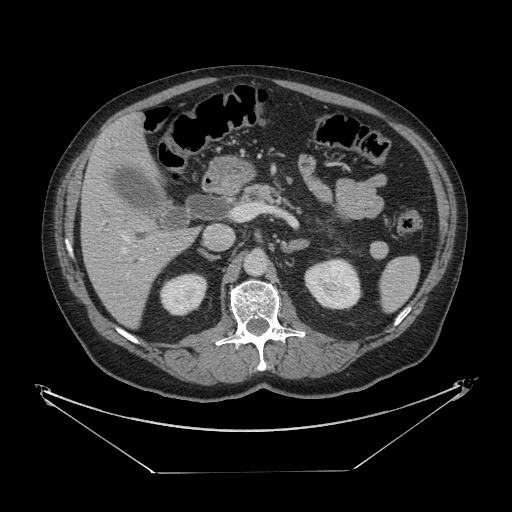
CT scan slice, Image size 512x512

pancreas:
  - {"x1": 244, "y1": 185, "x2": 279, "y2": 202}